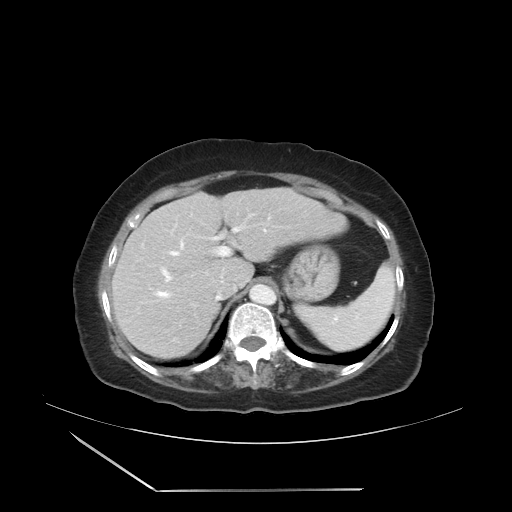
CT slice; 512x512 px

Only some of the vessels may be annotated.
Hepatic vessel = <box>213,247,227,254</box>, <box>206,236,220,239</box>, <box>205,272,207,274</box>, <box>153,291,172,299</box>, <box>141,244,143,248</box>, <box>248,213,254,216</box>, <box>140,301,154,303</box>, <box>234,223,245,231</box>, <box>268,215,269,219</box>, <box>167,237,183,255</box>, <box>160,266,172,281</box>, <box>194,305,195,306</box>, <box>170,218,177,234</box>, <box>264,223,267,231</box>.